Brain | 240x240 | Slice 102 of 155
FLAIR magnetic resonance.
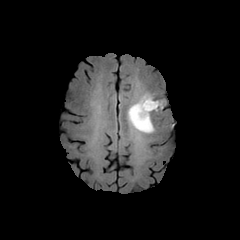
T1-weighted MRI.
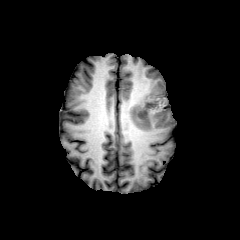
Post-contrast T1-weighted MR.
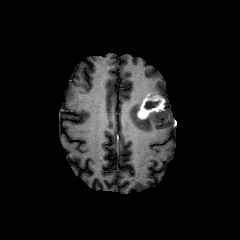
T2-weighted MR image.
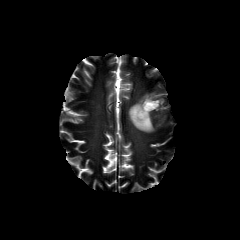
The enhancing tumor is at 136,94,164,119. The edema lies within 127,92,156,133. The non-enhancing tumor core lies within 145,100,160,109.